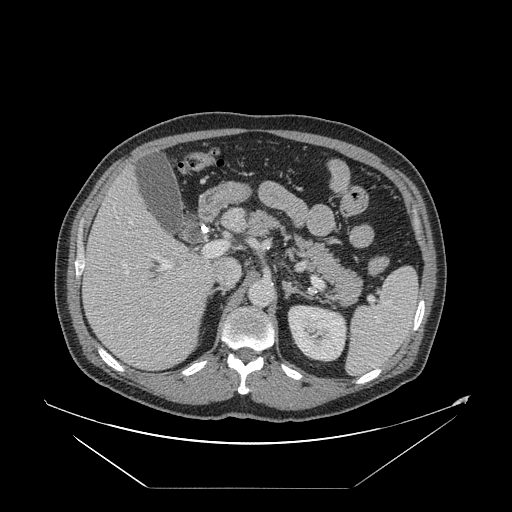
CT slice
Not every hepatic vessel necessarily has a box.
Hepatic vessel: 130:221:132:224, 226:261:239:284, 125:271:128:274, 203:295:204:296, 150:329:151:331, 122:263:126:268, 203:241:227:257, 153:254:171:270.